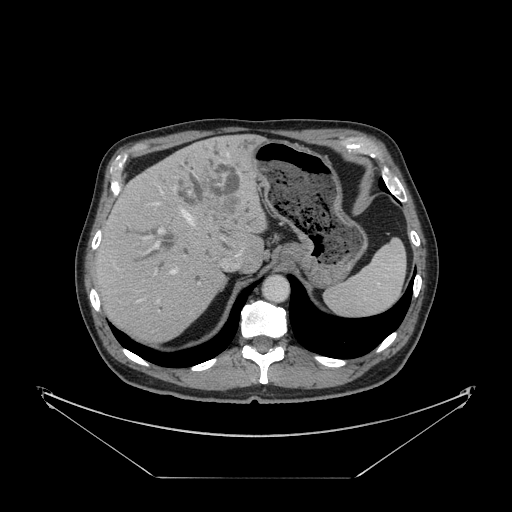
CT scan slice
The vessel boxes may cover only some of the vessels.
The liver tumor lies within 198,193,242,227. 11 hepatic vessel regions are located at 158,228,162,232; 173,186,175,189; 157,300,158,301; 170,270,176,273; 152,243,158,248; 144,237,147,238; 181,210,193,224; 225,266,226,268; 159,189,162,193; 154,272,155,274; 153,203,158,204.